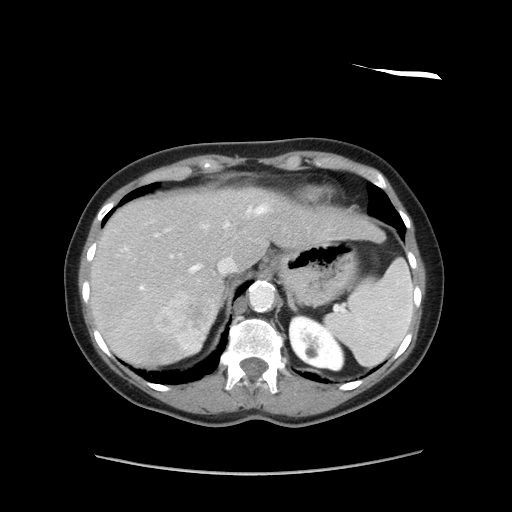

Computed tomography
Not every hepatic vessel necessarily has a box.
hepatic_vessel:
  - (224,222,228,227)
  - (247,205,268,214)
  - (202,224,208,228)
  - (190,264,201,271)
  - (140,285,144,289)
  - (217,255,236,273)
  - (170,255,172,257)
  - (122,247,126,251)
  - (156,234,158,236)
  - (165,229,169,231)
liver_tumor:
  - (152,288,218,355)